CT slice; Liver 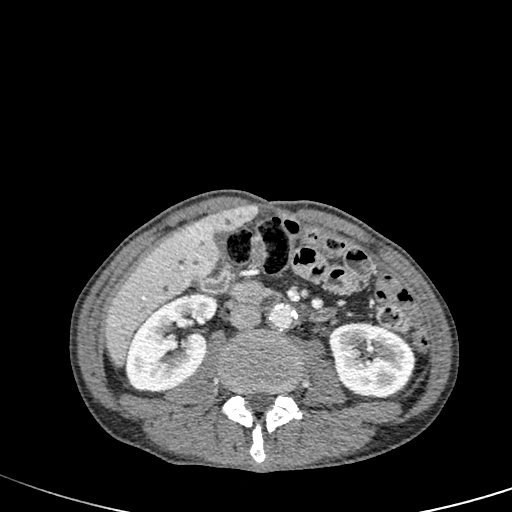

Kidney = 126:294:216:390, 330:324:414:396.
Liver = 105:209:230:366.
Hepatic lesion = 217:205:257:232.